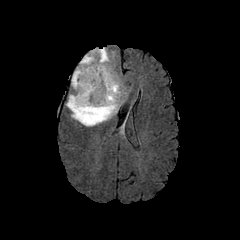
FLAIR MRI.
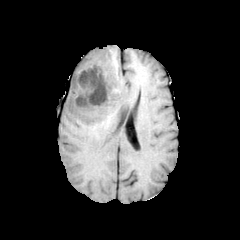
Same slice, T1-weighted MR.
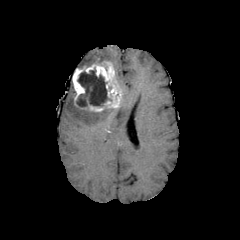
Post-contrast T1-weighted MR.
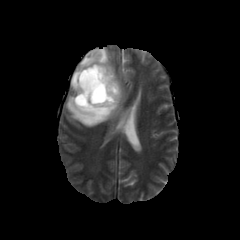
T2-weighted MR.
Head
edema:
  - 65,91,118,127
  - 77,47,110,67
non-enhancing_tumor_core:
  - 81,59,95,66
  - 76,70,111,107
enhancing_tumor:
  - 72,56,121,111